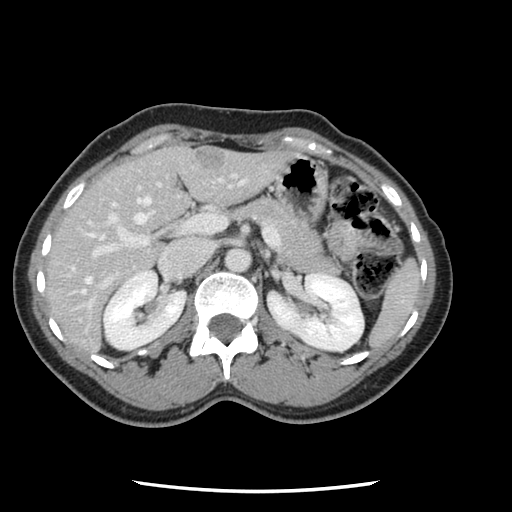
CT slice
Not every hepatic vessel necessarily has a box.
Liver tumor: bounding box (left=195, top=153, right=225, bottom=169).
Hepatic vessel: bounding box (left=134, top=212, right=149, bottom=222), (left=92, top=244, right=116, bottom=256), (left=107, top=213, right=116, bottom=222), (left=112, top=203, right=115, bottom=205), (left=85, top=277, right=90, bottom=282), (left=118, top=227, right=148, bottom=245), (left=86, top=302, right=90, bottom=308), (left=138, top=197, right=149, bottom=203), (left=87, top=233, right=102, bottom=238), (left=81, top=289, right=84, bottom=292), (left=101, top=278, right=110, bottom=285), (left=157, top=183, right=159, bottom=184), (left=239, top=179, right=244, bottom=182).